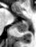
Medial temporal lobe | MR image | Image size 36x47
Posterior hippocampus: <box>16,20,29,32</box>.